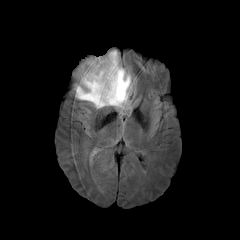
FLAIR magnetic resonance.
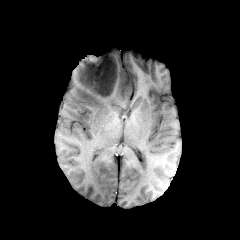
T1-weighted MR image of the same slice.
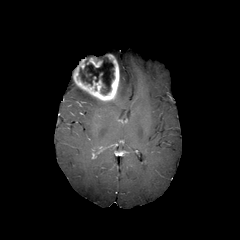
Post-contrast T1-weighted magnetic resonance.
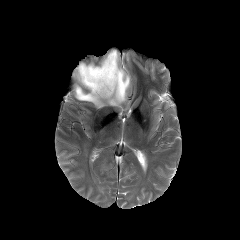
T2-weighted magnetic resonance of the same slice.
240x240 px
* non-enhancing tumor core: (x1=79, y1=53, x2=114, y2=94)
* enhancing tumor: (x1=73, y1=54, x2=119, y2=102), (x1=87, y1=58, x2=102, y2=67)
* edema: (x1=73, y1=49, x2=135, y2=117)